Slice index 6; MR 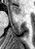
Anterior hippocampus — box=[11, 5, 20, 13].